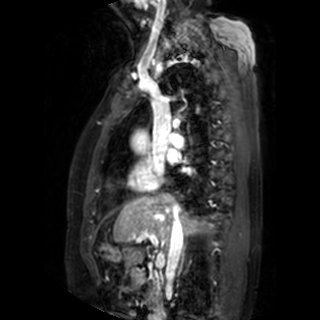

Cardiac, MRI slice, 320x320 px
Left atrium = 168 151 176 163.